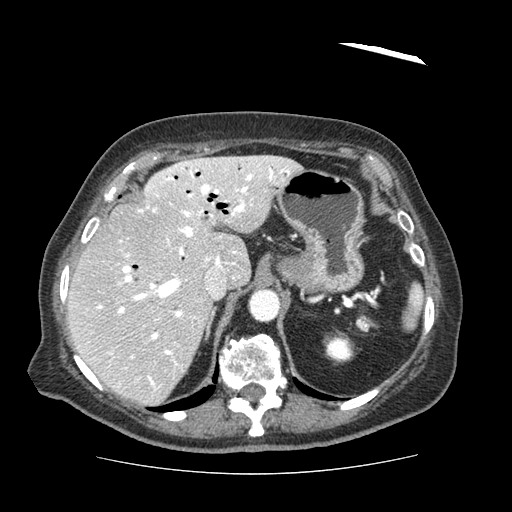

CT slice.

The pancreas is at (361,316,372,328).